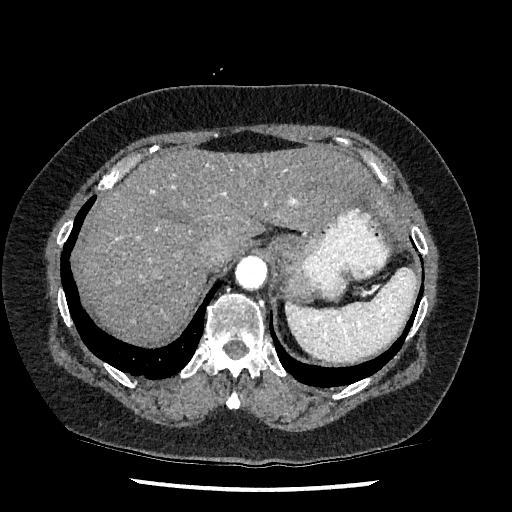

CT scan slice

Liver — bbox(76, 148, 408, 343).
Hepatic lesion — bbox(355, 196, 370, 207).